Brain. Field of view 240 mm wide, 1.00 mm slice spacing. Slice 93 of 155.
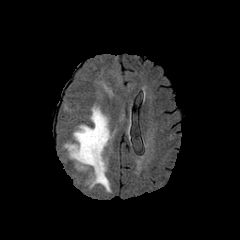
FLAIR MR.
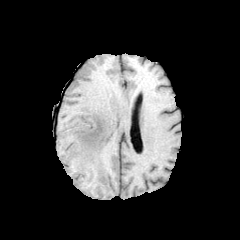
Same slice, T1-weighted MR.
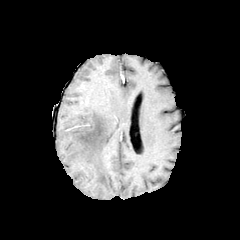
Post-contrast T1-weighted MR.
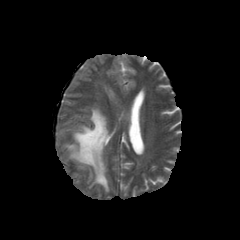
T2-weighted MRI.
edema: bbox=[63, 106, 112, 192]